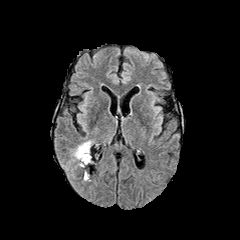
FLAIR MRI.
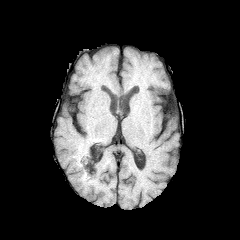
T1-weighted MR of the same slice.
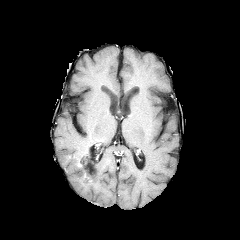
Same slice, post-contrast T1-weighted MR image.
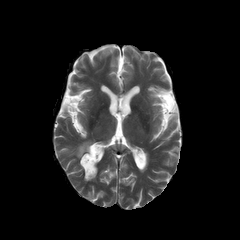
Same slice, T2-weighted MR.
Brain
Segmented structures:
- non-enhancing tumor core: rect(78, 145, 91, 165)
- edema: rect(65, 140, 93, 167)